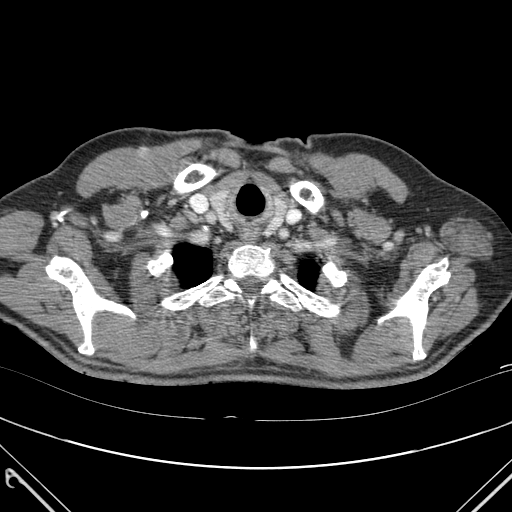 Computed tomography
8 bone regions are located at box(290, 181, 323, 212); box(147, 252, 172, 275); box(323, 262, 346, 286); box(174, 164, 215, 192); box(46, 256, 134, 354); box(162, 274, 338, 316); box(379, 258, 450, 359); box(228, 245, 273, 277). 2 lung regions are bounded by box(298, 260, 318, 289); box(173, 243, 211, 287).